512x512 px, CT slice, Slice 26/51
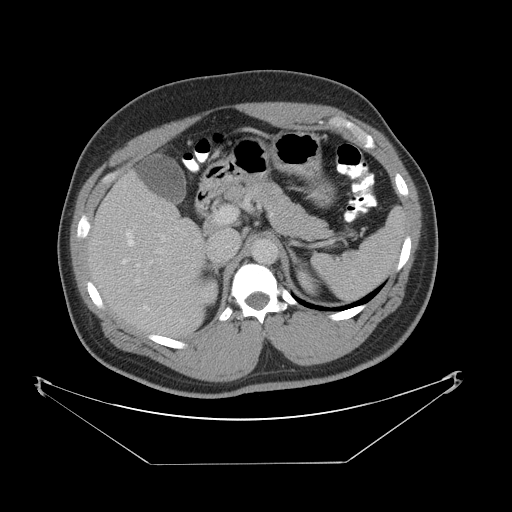
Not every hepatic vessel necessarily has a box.
Hepatic vessel — left=210, top=231, right=237, bottom=260; left=183, top=251, right=186, bottom=252; left=180, top=256, right=183, bottom=258.